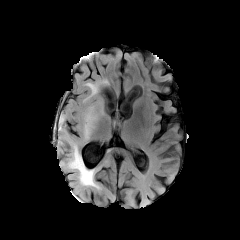
FLAIR magnetic resonance.
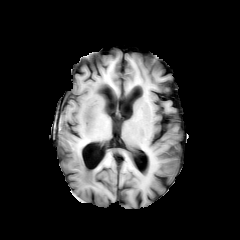
T1-weighted MRI of the same slice.
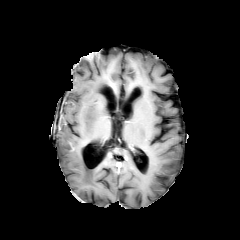
Post-contrast T1-weighted magnetic resonance of the same slice.
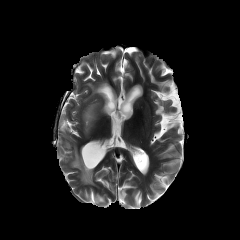
Same slice, T2-weighted MR image.
240x240; Head
Edema — 57,114,97,187; 86,82,98,96; 84,109,94,139.